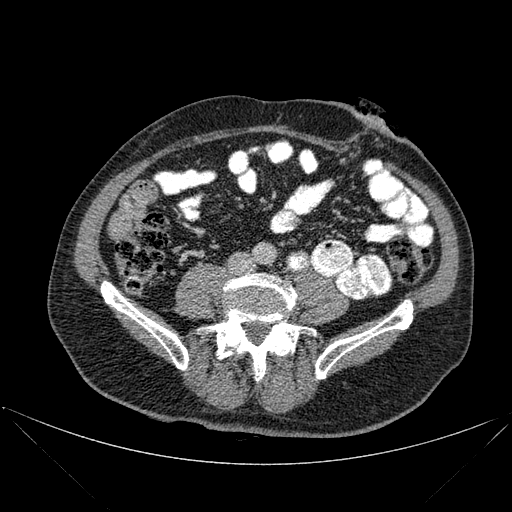

CT image
3 bone regions are located at (199,274,315,380), (315,300,412,378), (101,281,188,369).